Field of view 348x348 mm | CT slice | 512x512 | Slice index 506

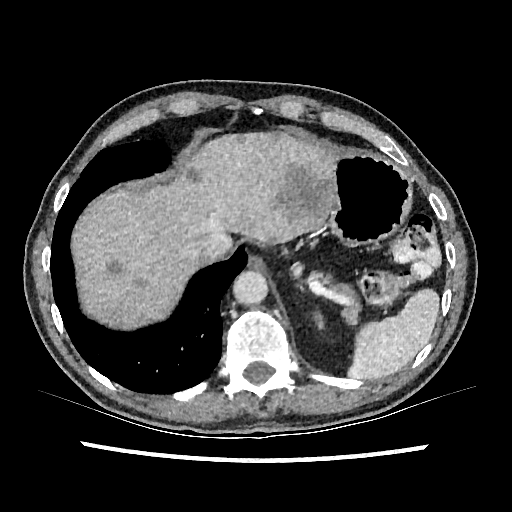

hepatic_lesion:
  - (left=132, top=276, right=148, bottom=288)
  - (left=267, top=236, right=277, bottom=241)
  - (left=234, top=135, right=246, bottom=145)
  - (left=106, top=261, right=125, bottom=277)
  - (left=106, top=312, right=116, bottom=320)
  - (left=187, top=168, right=201, bottom=182)
  - (left=270, top=162, right=333, bottom=227)
liver:
  - (left=76, top=133, right=334, bottom=325)